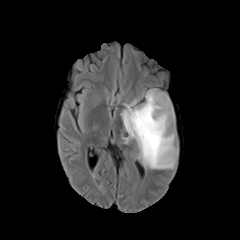
FLAIR MR.
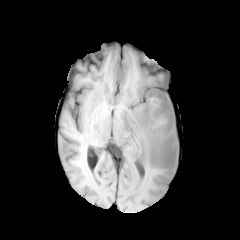
T1-weighted MRI of the same slice.
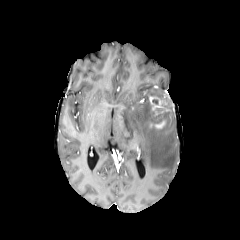
Post-contrast T1-weighted MR of the same slice.
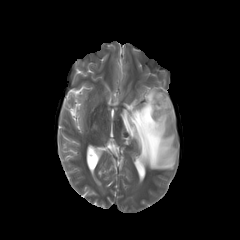
T2-weighted MRI.
Brain
enhancing tumor: region(149, 96, 162, 109) | non-enhancing tumor core: region(147, 87, 175, 130) | edema: region(120, 85, 178, 172)